Field of view 403 mm wide, 0.70 mm slice spacing; CT slice
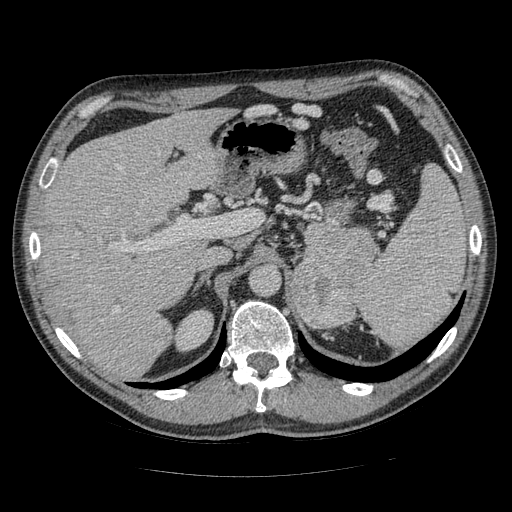
Annotated regions:
- pancreatic tumor: 292,259,356,328
- pancreas: 304,222,377,289